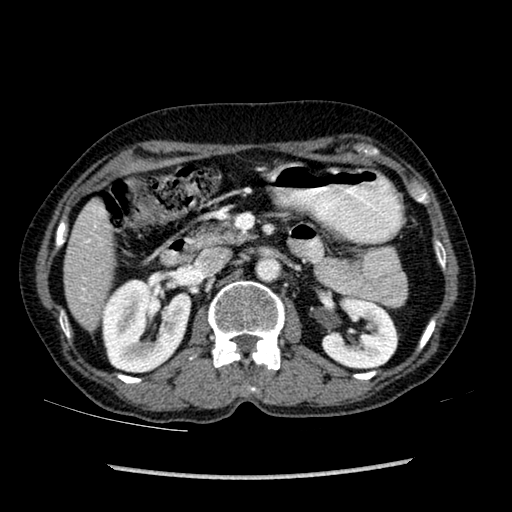

512x512, Computed tomography

{
  "liver": [
    "64, 210, 113, 324"
  ],
  "kidney": [
    "323, 300, 396, 367",
    "103, 275, 190, 371"
  ]
}